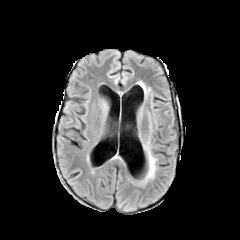
FLAIR magnetic resonance.
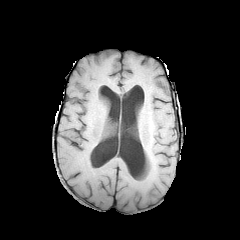
T1-weighted MR.
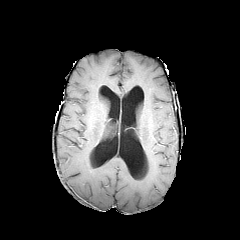
Same slice, post-contrast T1-weighted MRI.
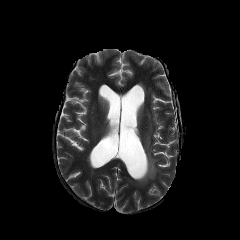
T2-weighted MR of the same slice.
Edema: (141,139,157,185).